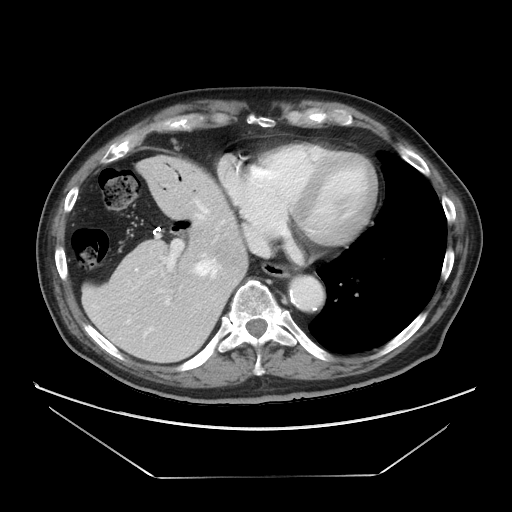 CT scan slice. Abdomen.
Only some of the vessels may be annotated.
Hepatic vessel: x1=192 y1=255 x2=219 y2=278, x1=166 y1=296 x2=169 y2=304, x1=159 y1=240 x2=182 y2=270.